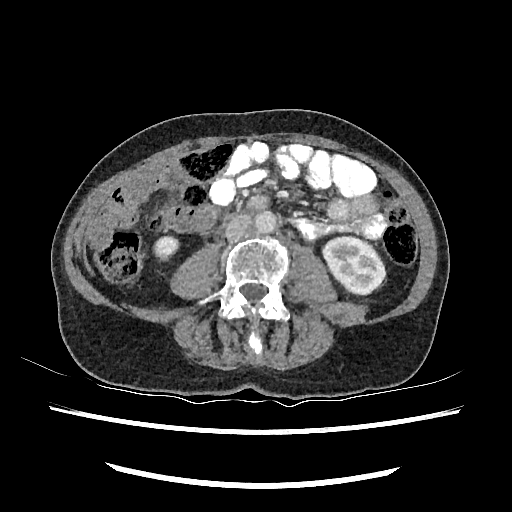
CT scan slice | Abdomen

Kidney at 157 238 175 253, 323 237 384 293.